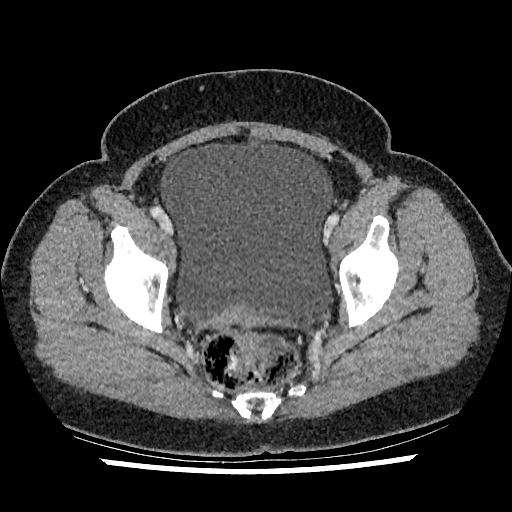
CT. Urinary bladder = rect(161, 142, 332, 328).